Field of view 432 mm wide, 1.50 mm slice spacing. CT.

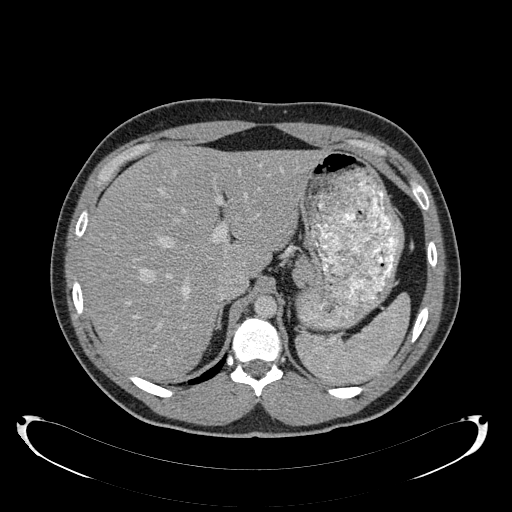
<segmentation>
  <liver>[81, 145, 327, 379]</liver>
</segmentation>